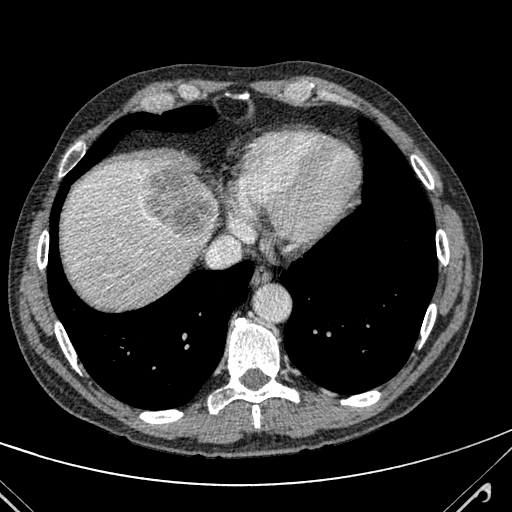
Computed tomography. The liver lies within box(62, 158, 217, 306). The focal liver lesion is at box(148, 164, 210, 235).